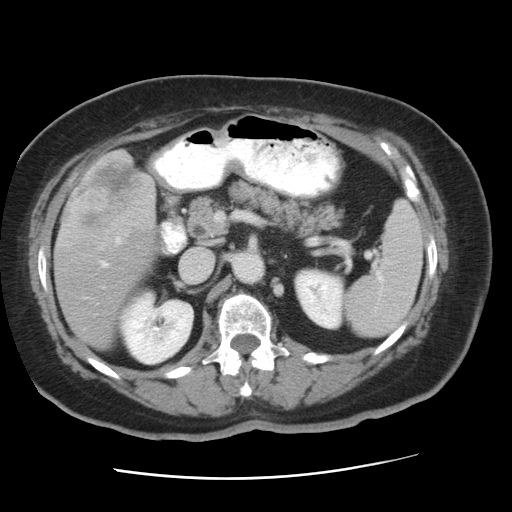
CT image | 512x512 | Abdomen

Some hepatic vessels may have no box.
hepatic_vessel:
  - <bbox>100, 261, 106, 266</bbox>
  - <bbox>216, 214, 221, 219</bbox>
  - <bbox>116, 238, 119, 242</bbox>
liver_tumor:
  - <bbox>75, 161, 136, 248</bbox>